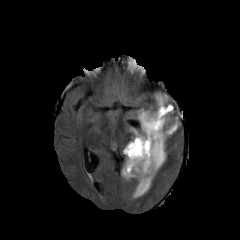
FLAIR MR image.
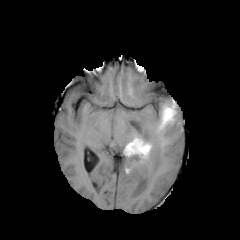
T1-weighted MR.
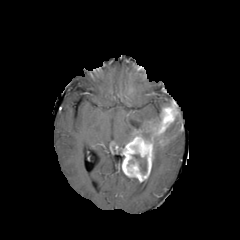
Post-contrast T1-weighted MR of the same slice.
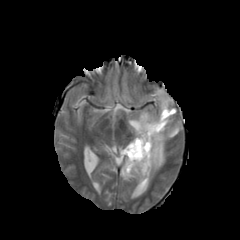
Same slice, T2-weighted MRI.
240x240
Findings:
- enhancing tumor: bbox(154, 105, 176, 135); bbox(122, 135, 153, 181)
- edema: bbox(137, 93, 169, 135); bbox(152, 114, 180, 172); bbox(132, 172, 153, 197)
- non-enhancing tumor core: bbox(138, 109, 164, 165); bbox(164, 122, 175, 132); bbox(132, 154, 146, 173)